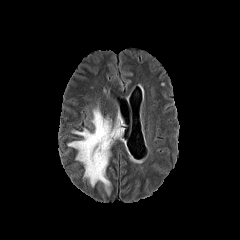
FLAIR MRI.
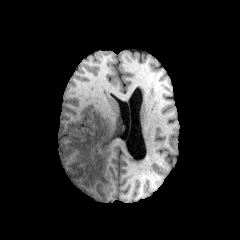
T1-weighted MR of the same slice.
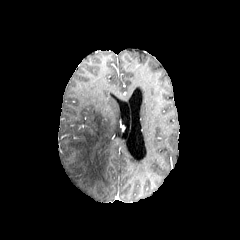
Same slice, post-contrast T1-weighted MR image.
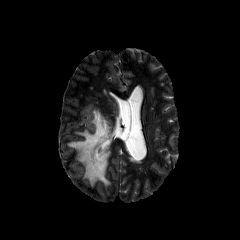
T2-weighted magnetic resonance.
240x240 px.
edema: <box>67,104,123,195</box>